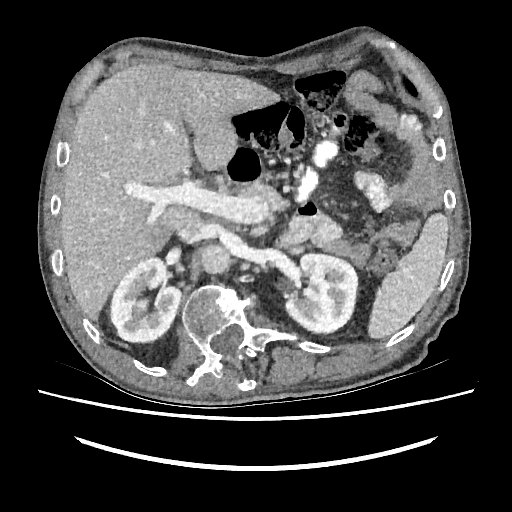

Liver. Image size 512x512. Computed tomography.
Kidney: 286:254:357:332, 111:258:180:341.
Liver: 62:64:279:319.